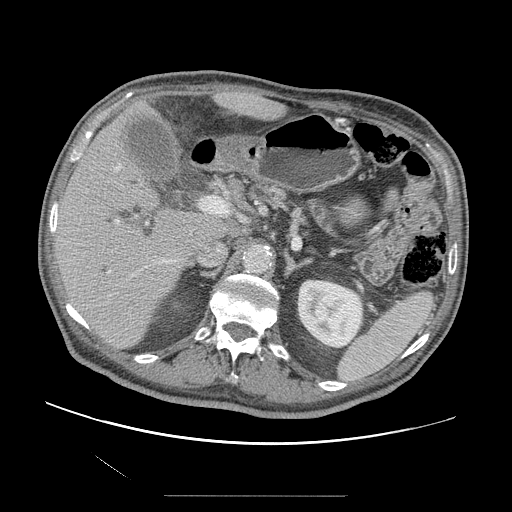
Computed tomography
Segmented structures:
- pancreas: <bbox>246, 183, 294, 212</bbox>